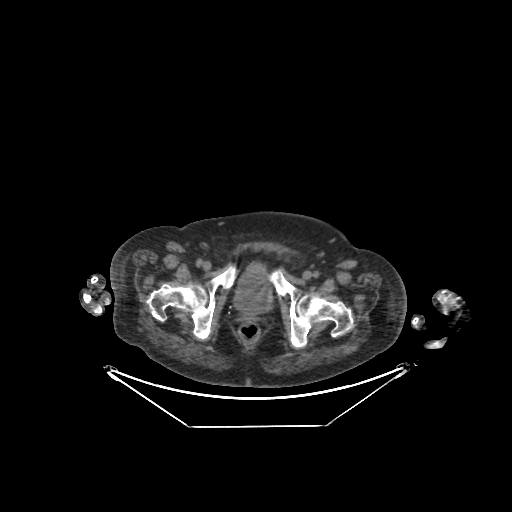 CT slice, Pelvis

Urinary bladder at region(232, 261, 275, 317).